FLAIR MRI.
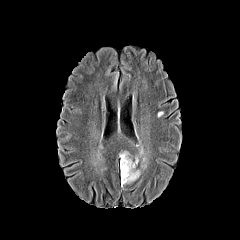
T1-weighted MR image.
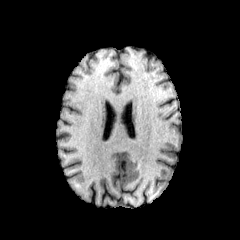
Post-contrast T1-weighted magnetic resonance.
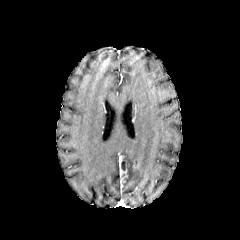
T2-weighted MR image.
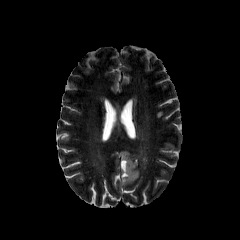
* edema: x1=119, y1=151, x2=140, y2=184
* enhancing tumor: x1=119, y1=157, x2=127, y2=184